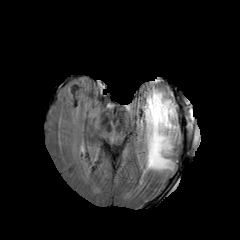
FLAIR MR.
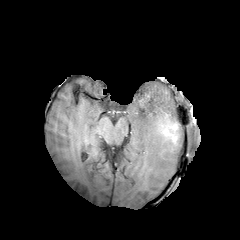
T1-weighted MR image.
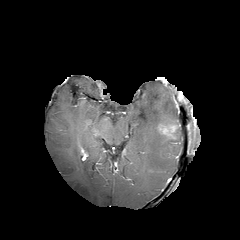
Post-contrast T1-weighted magnetic resonance.
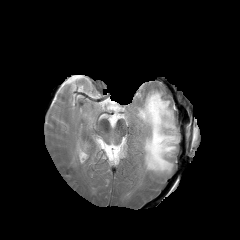
T2-weighted magnetic resonance.
Brain
<segmentation>
  <enhancing_tumor>[159,125,175,139]</enhancing_tumor>
  <edema>[137,87,179,175]</edema>
</segmentation>